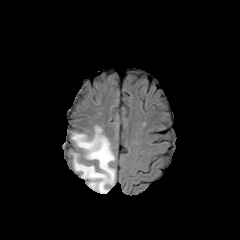
FLAIR magnetic resonance.
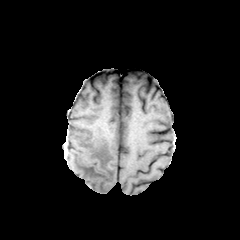
T1-weighted magnetic resonance.
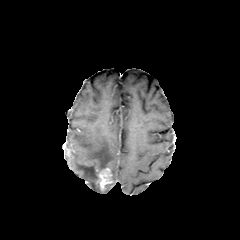
Post-contrast T1-weighted magnetic resonance.
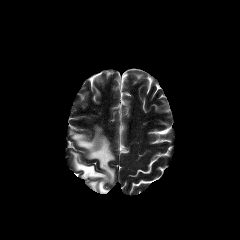
Same slice, T2-weighted MRI.
Head
The edema lies within (70,126,115,193). The enhancing tumor appears at (96,168,112,190).